FLAIR MRI.
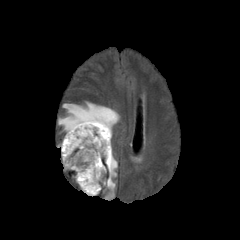
T1-weighted MRI.
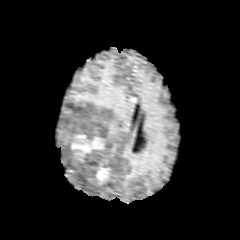
Post-contrast T1-weighted MR.
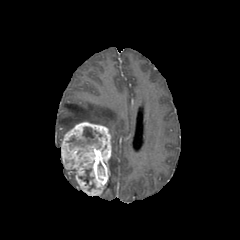
T2-weighted MR.
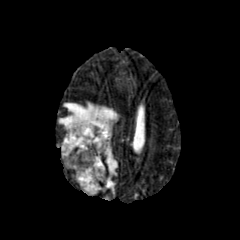
Head
Edema = (58, 102, 119, 134), (105, 156, 117, 199).
Enhancing tumor = (60, 122, 112, 195).
Non-enhancing tumor core = (71, 128, 98, 147).